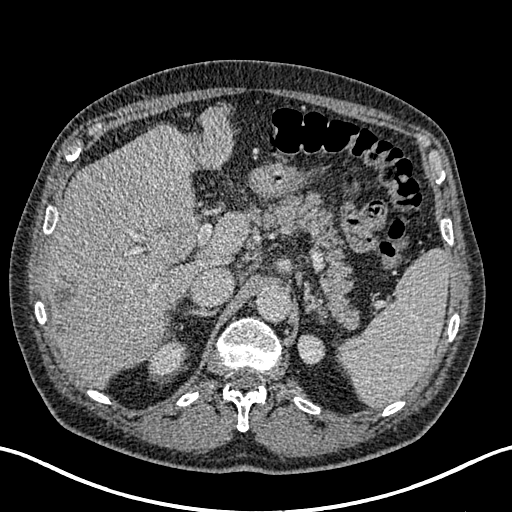

Liver | CT scan slice
Liver — region(46, 106, 248, 387).
Focal liver lesion — region(147, 218, 192, 268); region(130, 341, 149, 358); region(51, 277, 87, 332).
Kidney — region(151, 344, 182, 374); region(299, 336, 323, 363).